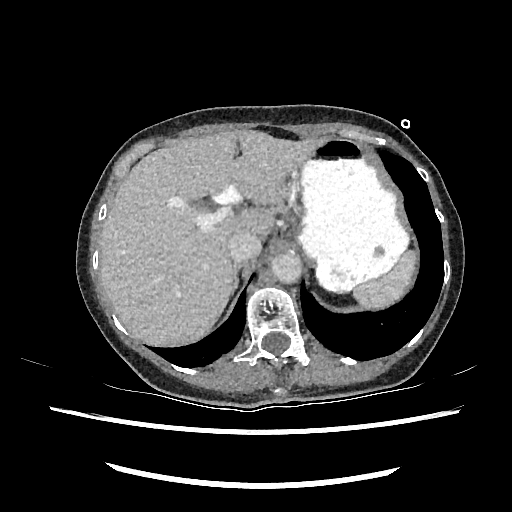

CT scan slice | Abdomen
Liver = bbox=[100, 130, 322, 345].